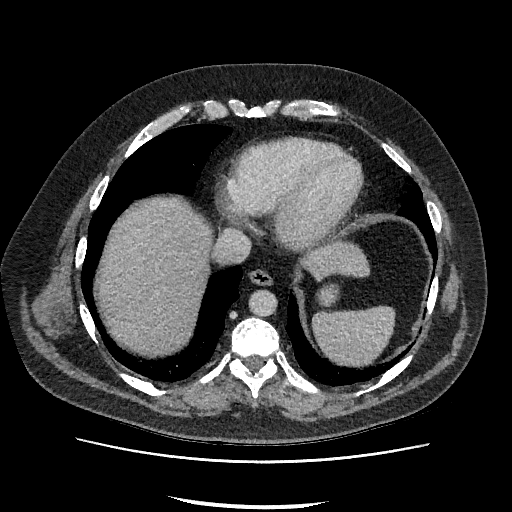
CT image; 512x512 px
liver: box(306, 244, 367, 280); box(98, 198, 210, 353)